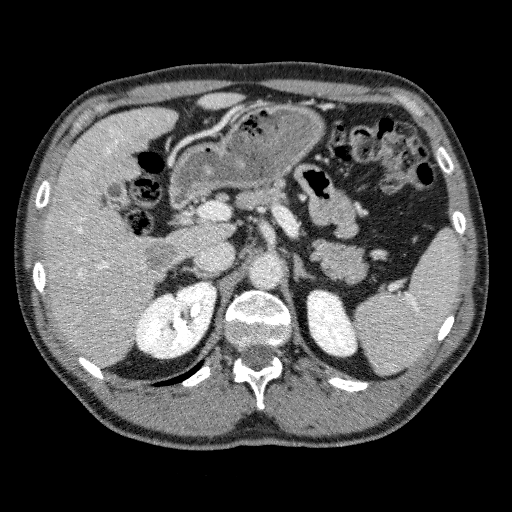

CT slice | 512x512

<segmentation>
  <kidney>(308, 291, 356, 355), (136, 283, 215, 357)</kidney>
  <liver>(39, 107, 233, 366), (197, 92, 243, 109)</liver>
  <focal_liver_lesion>(144, 241, 178, 272), (113, 158, 137, 177), (132, 131, 147, 143)</focal_liver_lesion>
</segmentation>